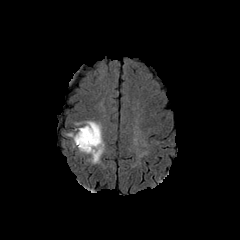
FLAIR MR.
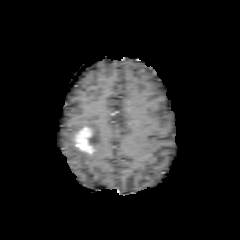
Same slice, T1-weighted magnetic resonance.
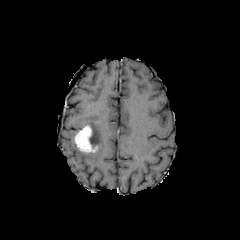
Post-contrast T1-weighted MRI.
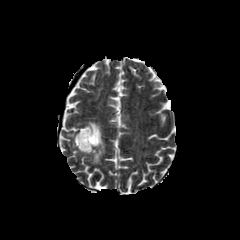
T2-weighted MRI of the same slice.
Image size 240x240; Brain
non-enhancing_tumor_core:
  - [x1=89, y1=127, x2=94, y2=146]
edema:
  - [x1=83, y1=121, x2=104, y2=163]
  - [x1=67, y1=131, x2=78, y2=149]
enhancing_tumor:
  - [x1=74, y1=124, x2=97, y2=152]